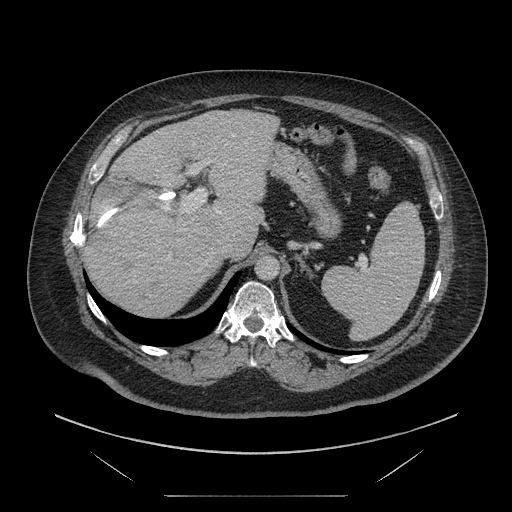
Abdomen, CT scan slice

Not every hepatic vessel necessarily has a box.
Hepatic vessel: bounding box l=179, t=188, r=206, b=221; l=187, t=157, r=222, b=174.
Liver tumor: bounding box l=92, t=175, r=174, b=226.